240x240 px, Slice 67/155
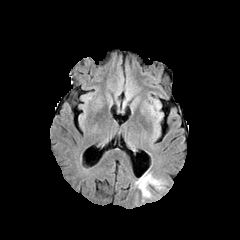
FLAIR MRI.
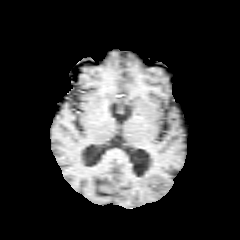
T1-weighted MR image of the same slice.
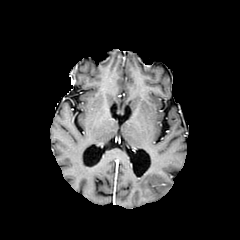
Post-contrast T1-weighted MRI of the same slice.
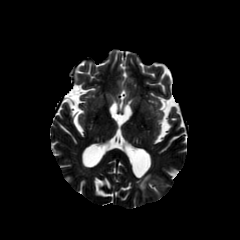
T2-weighted MRI.
<segmentation>
  <edema>137, 170, 166, 197</edema>
</segmentation>